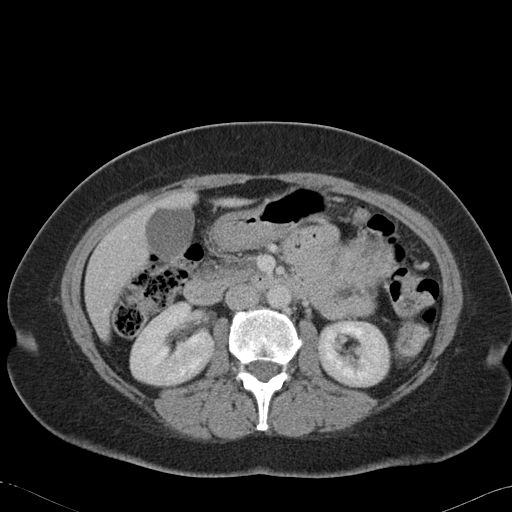

CT image, 512x512
2 pancreas regions are located at [196,257,257,288], [341,277,386,286]. The pancreatic tumor is at [330,229,394,283].